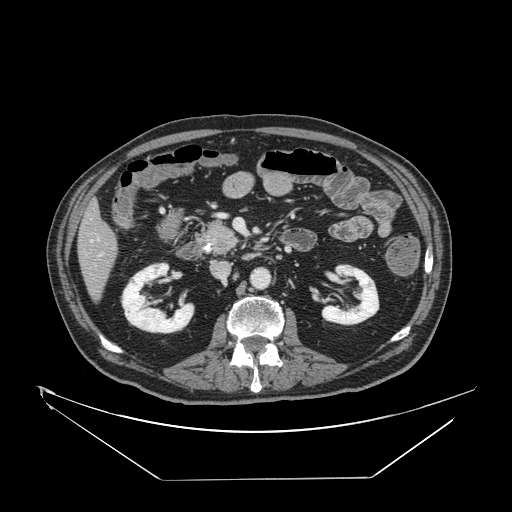 512x512 px. Computed tomography.
Pancreas — 192:219:242:259.
Pancreatic tumor — 206:226:236:254.